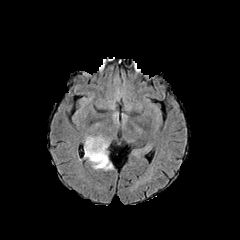
FLAIR MRI.
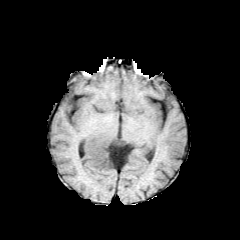
T1-weighted MR image of the same slice.
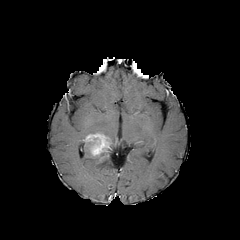
Post-contrast T1-weighted magnetic resonance.
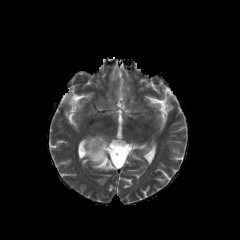
T2-weighted MR.
Image size 240x240
The enhancing tumor lies within (82,134,110,162). The edema appears at (84,149,113,170).